FLAIR MR.
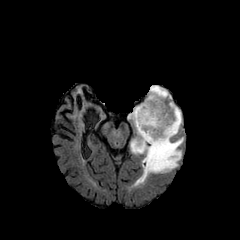
T1-weighted MRI.
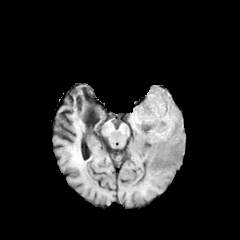
Post-contrast T1-weighted magnetic resonance.
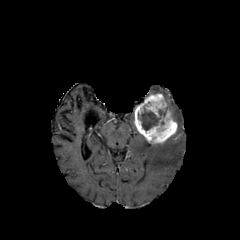
T2-weighted magnetic resonance.
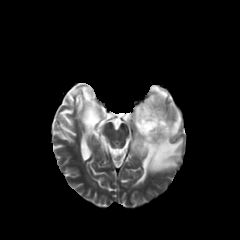
Brain.
<segmentation>
  <edema>box(127, 112, 134, 121); box(130, 85, 184, 186)</edema>
  <non-enhancing_tumor_core>box(138, 111, 160, 130); box(159, 106, 170, 116)</non-enhancing_tumor_core>
  <enhancing_tumor>box(134, 92, 177, 144)</enhancing_tumor>
</segmentation>